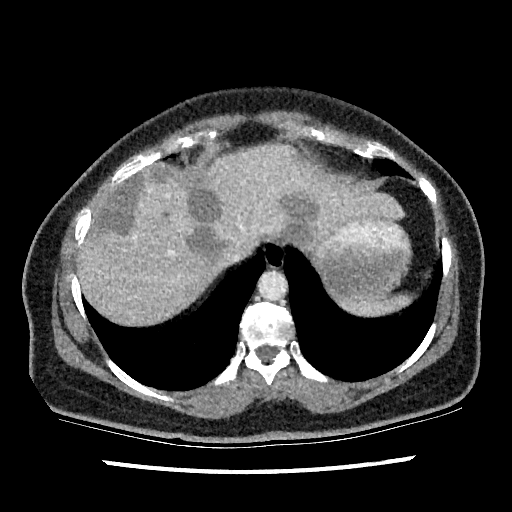
512x512 px; Abdomen; CT

Annotated regions:
* hepatic lesion: left=279, top=192, right=317, bottom=244; left=155, top=164, right=171, bottom=181; left=296, top=154, right=306, bottom=165; left=95, top=174, right=142, bottom=233; left=180, top=165, right=228, bottom=257
* liver: left=199, top=145, right=401, bottom=247; left=79, top=164, right=230, bottom=325; left=96, top=183, right=121, bottom=215